CT slice | Image size 512x512 | Liver | Slice 455 of 756 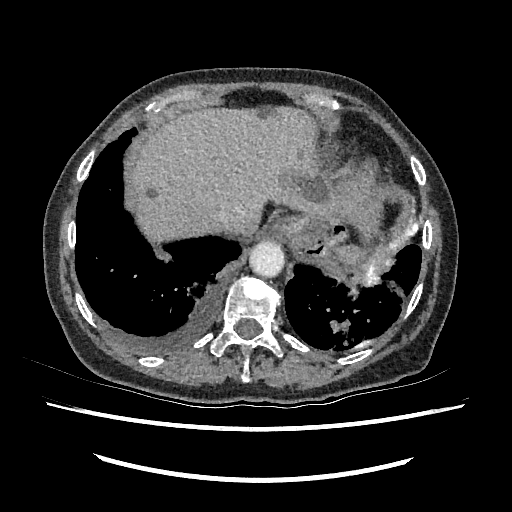
Annotated regions:
* hepatic lesion: (x1=258, y1=107, x2=272, y2=116), (x1=147, y1=188, x2=156, y2=199), (x1=288, y1=172, x2=328, y2=201)
* liver: (x1=133, y1=107, x2=338, y2=241)